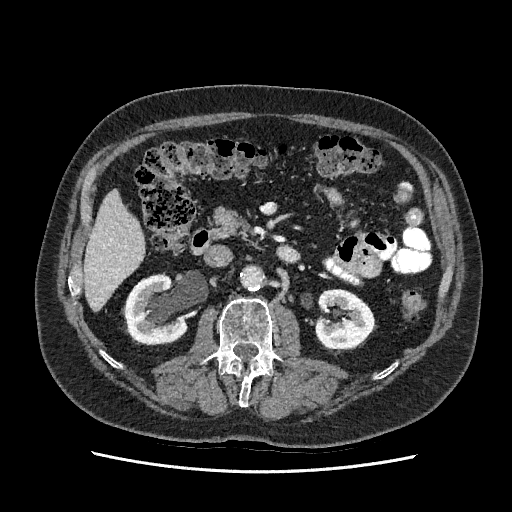
CT
2 kidney regions appear at x1=125 y1=275 x2=186 y2=343, x1=316 y1=290 x2=373 y2=348. The liver appears at x1=84 y1=189 x2=144 y2=310.